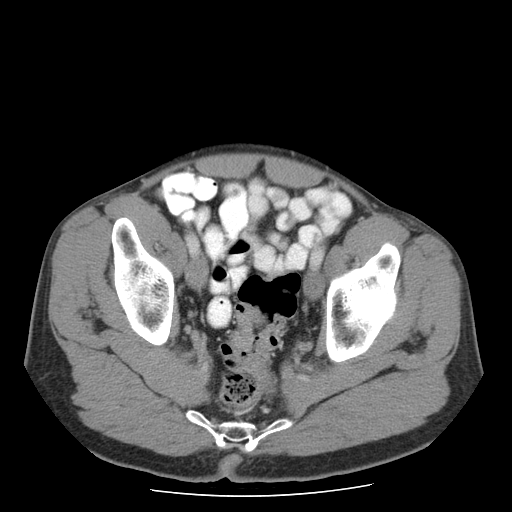

CT scan slice
colon_tumor:
  - <bbox>231, 304, 286, 382</bbox>